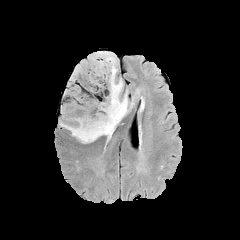
FLAIR MR image.
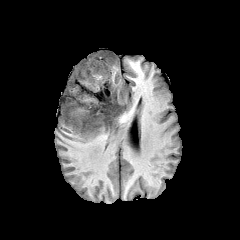
Same slice, T1-weighted MRI.
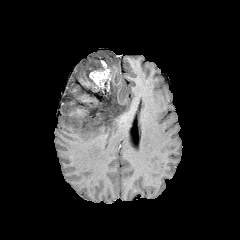
Post-contrast T1-weighted MR.
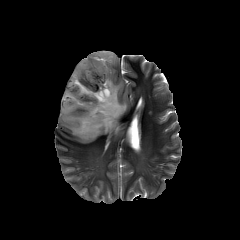
Same slice, T2-weighted MR.
Brain, 240x240
<segmentation>
  <edema>bbox(60, 56, 133, 143); bbox(64, 51, 114, 95)</edema>
  <enhancing_tumor>bbox(89, 60, 111, 89)</enhancing_tumor>
  <non-enhancing_tumor_core>bbox(94, 54, 114, 71); bbox(95, 82, 108, 91); bbox(87, 94, 118, 127)</non-enhancing_tumor_core>
</segmentation>